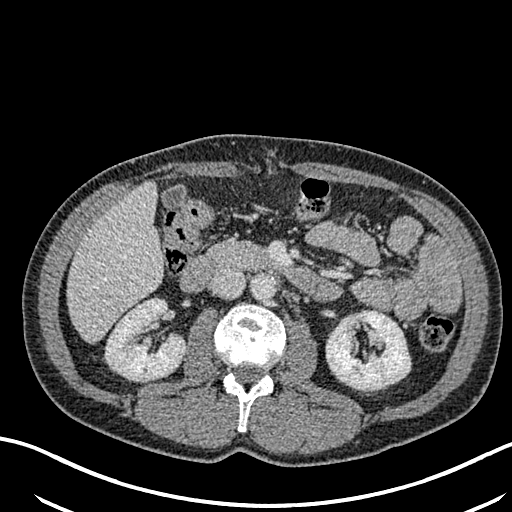
Abdomen. CT.

The focal liver lesion is at 79 327 90 336. 2 kidney regions appear at 326 311 410 388, 105 299 185 380. The liver is bounded by 68 181 162 341.